Slice 32 of 45, Liver, CT image
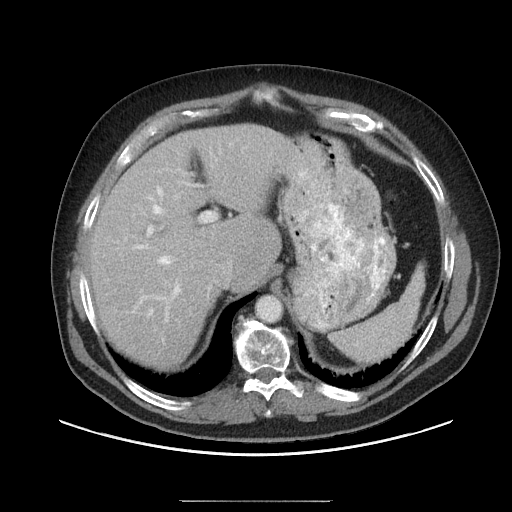

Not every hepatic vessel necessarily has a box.
- hepatic vessel: region(148, 196, 152, 199); region(157, 188, 162, 196); region(165, 310, 168, 318); region(158, 298, 166, 300); region(153, 205, 161, 213); region(147, 226, 152, 235); region(158, 256, 169, 263); region(228, 261, 230, 266); region(135, 244, 147, 248); region(201, 212, 214, 221); region(222, 268, 229, 273); region(149, 309, 152, 314); region(172, 286, 179, 297)